Computed tomography; Slice index 500; Abdomen

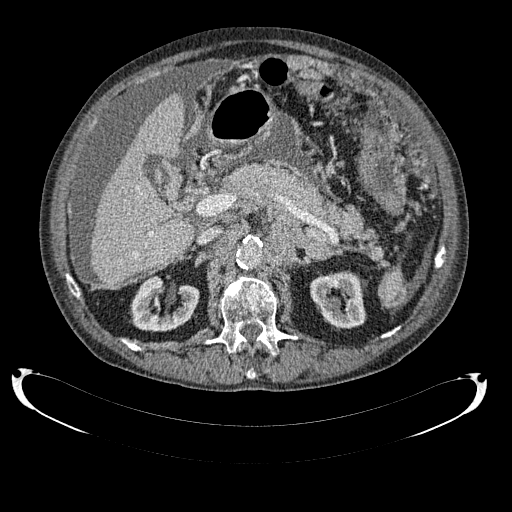
2 kidney regions are bounded by region(132, 276, 198, 330); region(310, 272, 365, 327). The liver is located at region(90, 94, 193, 285).